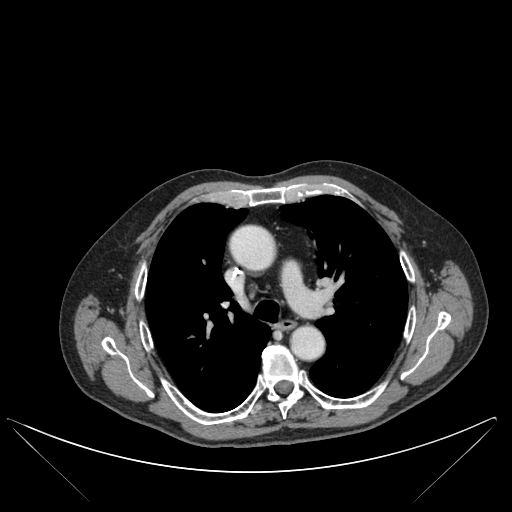 CT. 8 bone regions are bounded by {"x1": 135, "y1": 264, "x2": 146, "y2": 298}, {"x1": 102, "y1": 337, "x2": 153, "y2": 397}, {"x1": 162, "y1": 345, "x2": 385, "y2": 424}, {"x1": 401, "y1": 311, "x2": 450, "y2": 378}, {"x1": 400, "y1": 252, "x2": 414, "y2": 281}, {"x1": 404, "y1": 307, "x2": 415, "y2": 340}, {"x1": 140, "y1": 322, "x2": 152, "y2": 349}, {"x1": 238, "y1": 186, "x2": 291, "y2": 205}. 2 lung regions are located at {"x1": 146, "y1": 203, "x2": 278, "y2": 412}, {"x1": 280, "y1": 195, "x2": 407, "y2": 397}.